CT slice
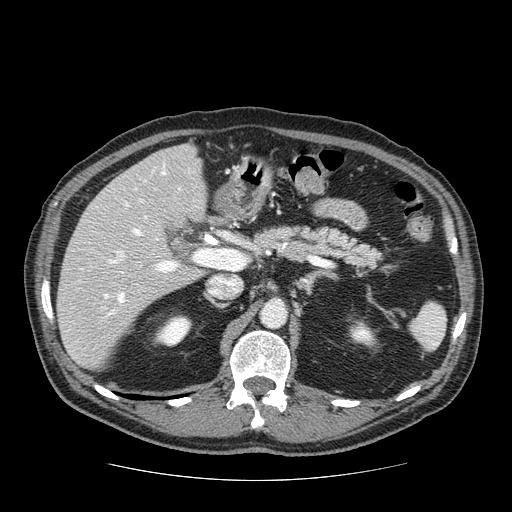 The pancreas appears at 252:225:387:269.